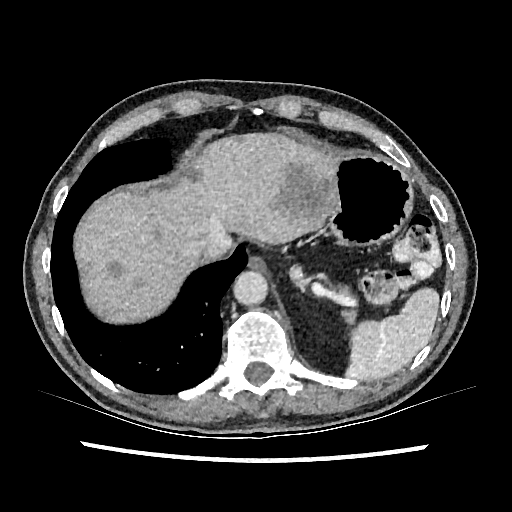

CT scan slice
5 focal liver lesion regions are located at l=270, t=162, r=333, b=226; l=189, t=170, r=201, b=182; l=108, t=262, r=123, b=277; l=233, t=135, r=243, b=142; l=132, t=276, r=148, b=288. The liver is bounded by l=78, t=133, r=335, b=322.